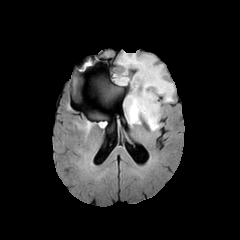
FLAIR MR image.
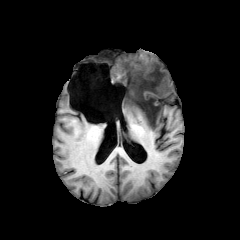
T1-weighted magnetic resonance of the same slice.
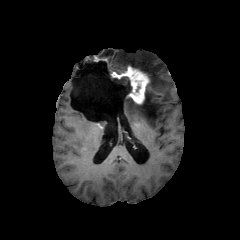
Same slice, post-contrast T1-weighted MR.
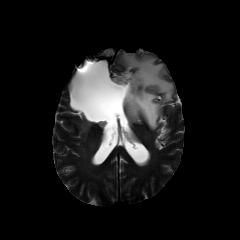
Same slice, T2-weighted MR.
Brain
The enhancing tumor is at rect(114, 66, 149, 103). 2 edema regions are bounded by rect(113, 78, 126, 85); rect(118, 54, 173, 130). 2 non-enhancing tumor core regions are located at rect(136, 78, 155, 119); rect(116, 76, 134, 104).